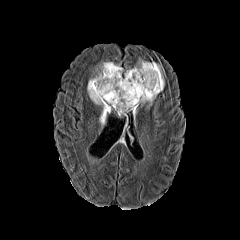
FLAIR MR.
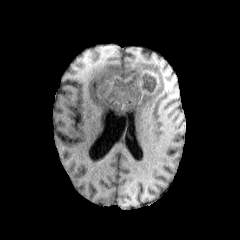
Same slice, T1-weighted MR image.
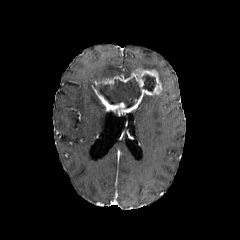
Post-contrast T1-weighted MR.
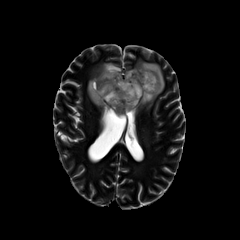
Same slice, T2-weighted MRI.
Brain
<segmentation>
  <edema>bbox=[124, 59, 164, 91]; bbox=[87, 61, 122, 104]; bbox=[99, 105, 105, 126]; bbox=[138, 94, 157, 109]</edema>
  <enhancing_tumor>bbox=[92, 66, 162, 114]</enhancing_tumor>
  <non-enhancing_tumor_core>bbox=[142, 75, 156, 92]; bbox=[93, 77, 141, 108]</non-enhancing_tumor_core>
</segmentation>